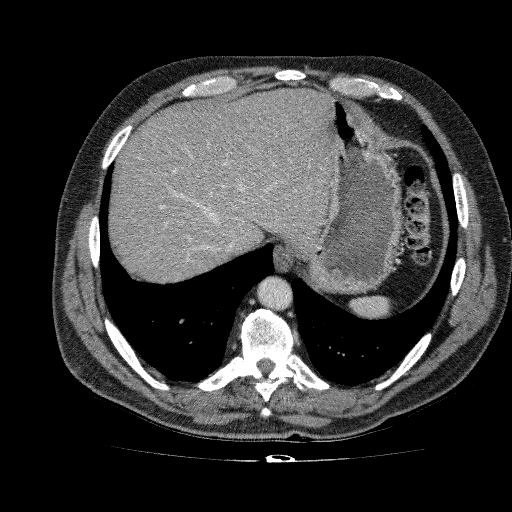 CT image | Abdomen
The liver is at region(109, 88, 333, 284).